CT image; Slice 115/122
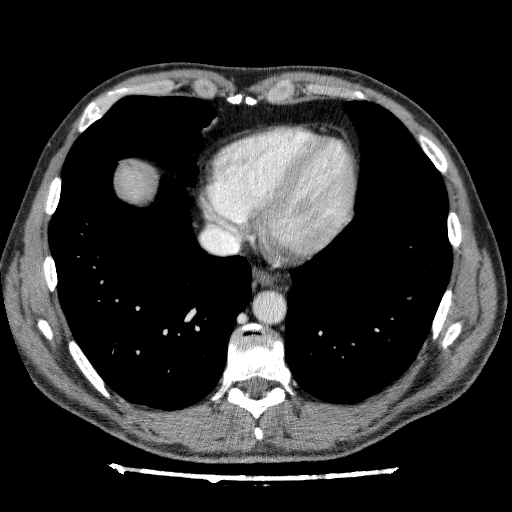
The liver is at [115, 163, 154, 208].